CT scan slice, Abdomen 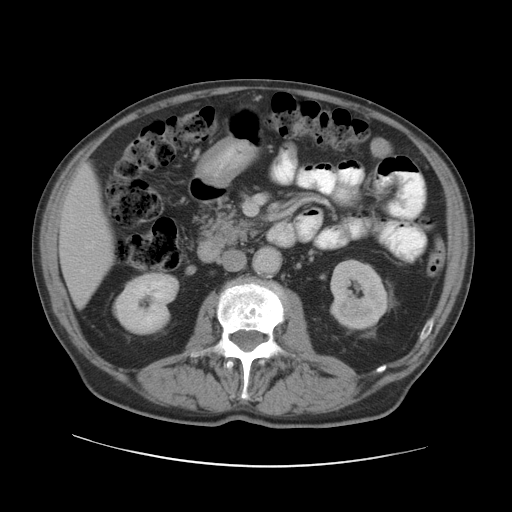

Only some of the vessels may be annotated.
5 hepatic vessel regions appear at [72,219,73,221], [86,242,94,248], [72,225,73,226], [81,269,85,272], [66,226,67,227].